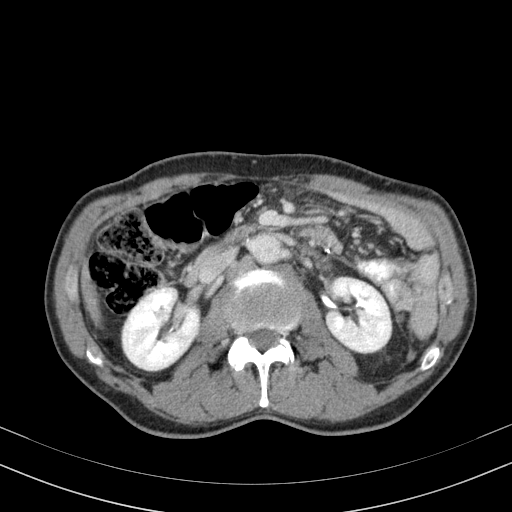 Computed tomography
kidney:
  - 123,288,198,369
  - 327,278,390,351
liver:
  - 82,278,102,329